Slice 473/756; CT slice

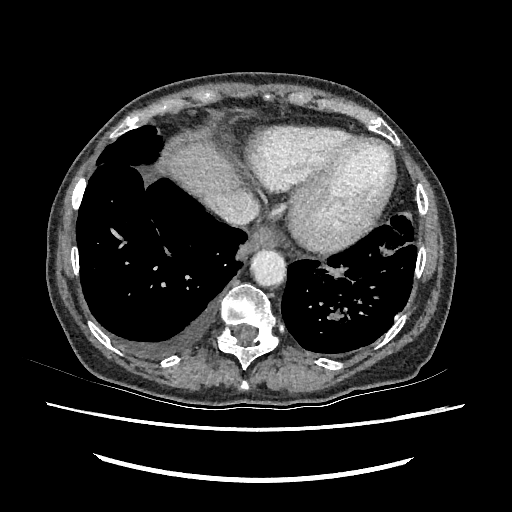

Segmented structures:
* liver: rect(169, 143, 239, 197)